FLAIR MR.
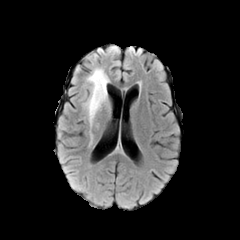
T1-weighted MR.
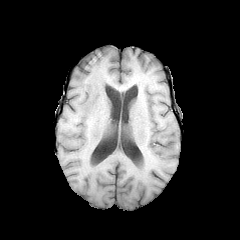
Post-contrast T1-weighted magnetic resonance.
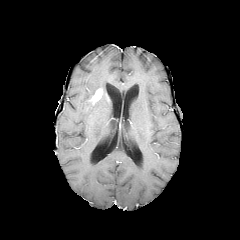
T2-weighted MR image.
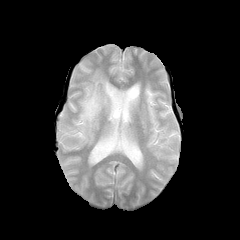
Image size 240x240 | Brain
edema:
  - 79,67,109,145
non-enhancing_tumor_core:
  - 84,100,93,112
enhancing_tumor:
  - 88,88,103,104